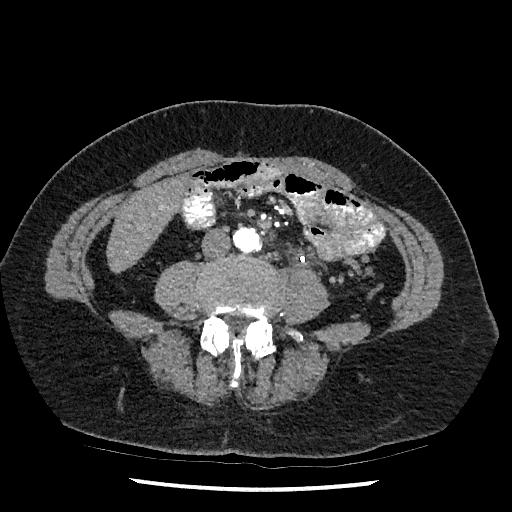

CT slice | Image size 512x512

The liver is bounded by box=[106, 177, 185, 271].